Liver; CT 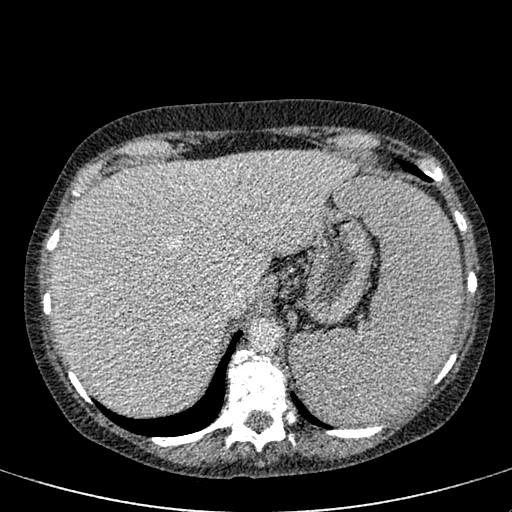
liver: 53 153 357 414